FLAIR MRI.
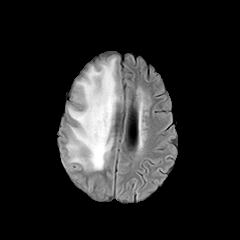
T1-weighted MR image.
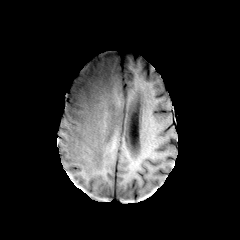
Post-contrast T1-weighted magnetic resonance.
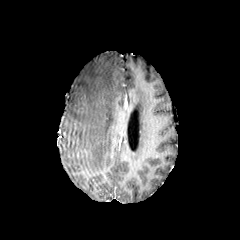
T2-weighted MR image.
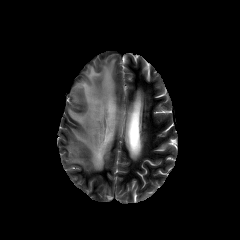
Brain
Segmented structures:
• edema: bbox(67, 58, 117, 170)